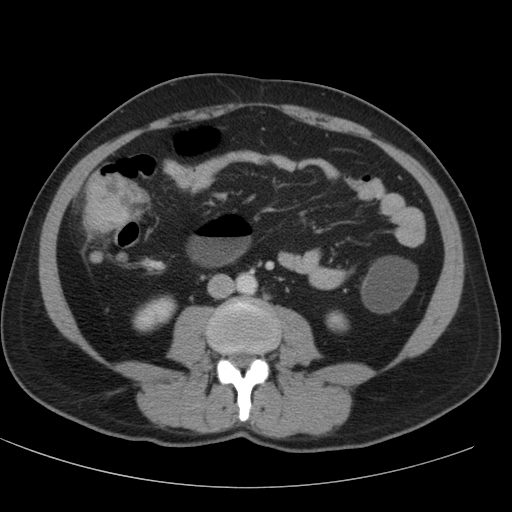 Abdomen, CT image
Segmented structures:
• kidney: l=135, t=298, r=174, b=329; l=328, t=313, r=344, b=328